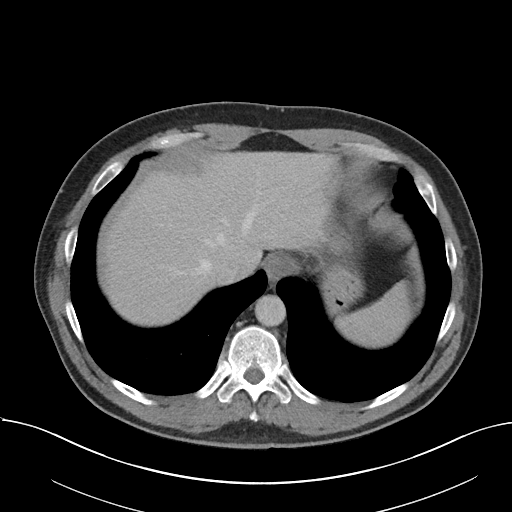
Liver; CT

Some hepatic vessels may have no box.
{"hepatic_vessel": ["(x1=205, y1=240, x2=214, y2=246)", "(x1=257, y1=252, x2=260, y2=257)", "(x1=218, y1=233, x2=224, y2=244)", "(x1=222, y1=219, x2=227, y2=225)", "(x1=178, y1=272, x2=181, y2=273)", "(x1=191, y1=273, x2=194, y2=274)", "(x1=200, y1=260, x2=210, y2=269)", "(x1=196, y1=269, x2=202, y2=273)", "(x1=243, y1=212, x2=253, y2=233)", "(x1=198, y1=237, x2=199, y2=238)"]}